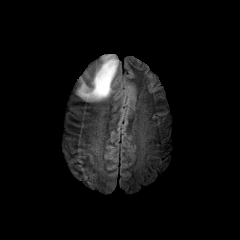
FLAIR MR image.
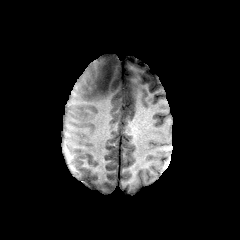
T1-weighted MR image.
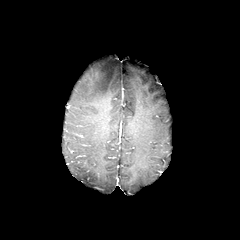
Post-contrast T1-weighted MR image.
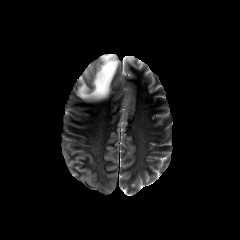
T2-weighted MRI.
Head; 240x240
edema: (left=78, top=54, right=118, bottom=100)